FLAIR MR image.
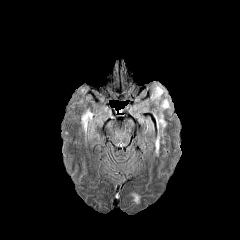
T1-weighted MR.
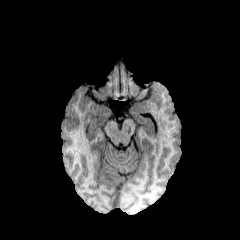
Post-contrast T1-weighted MR image.
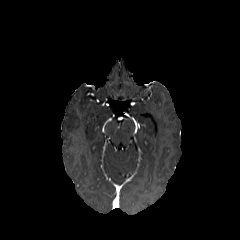
T2-weighted MR image.
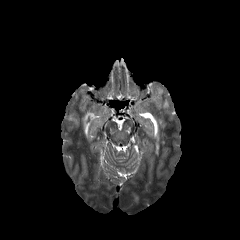
4 edema regions are located at <bbox>154, 87, 162, 97</bbox>, <bbox>81, 109, 92, 138</bbox>, <bbox>154, 115, 165, 126</bbox>, <bbox>155, 136, 159, 156</bbox>.